Slice index 85; Head
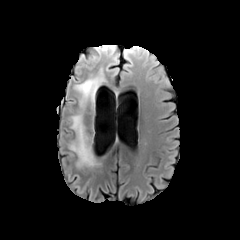
FLAIR MR image.
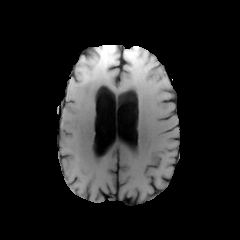
T1-weighted MR.
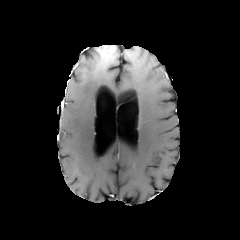
Same slice, post-contrast T1-weighted MR.
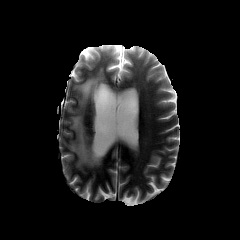
T2-weighted MRI of the same slice.
Enhancing tumor: 97:47:117:63.
Non-enhancing tumor core: 91:48:101:61.
Edema: 70:56:118:167, 122:49:142:75.